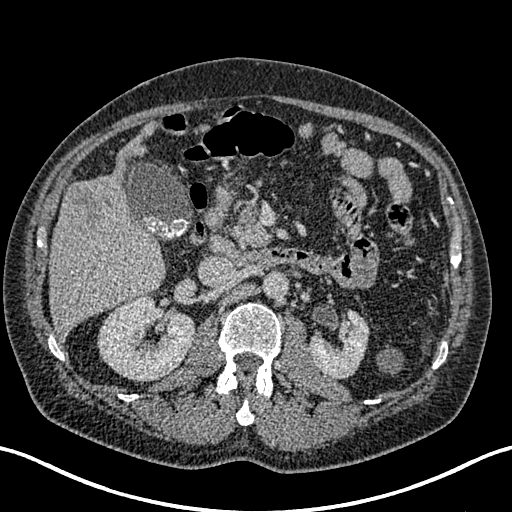

Abdomen; 512x512 px; CT scan slice
liver:
  - left=49, top=121, right=166, bottom=337
kidney:
  - left=99, top=297, right=193, bottom=380
  - left=310, top=311, right=368, bottom=377
focal_liver_lesion:
  - left=66, top=183, right=107, bottom=222